Head. 240x240 px.
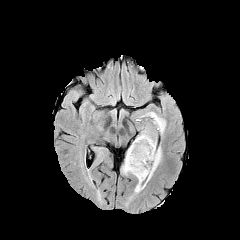
FLAIR MRI.
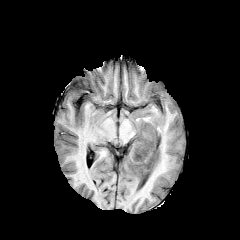
Same slice, T1-weighted MR.
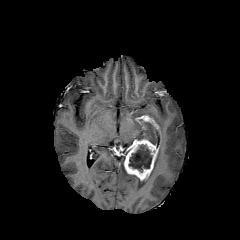
Post-contrast T1-weighted MR.
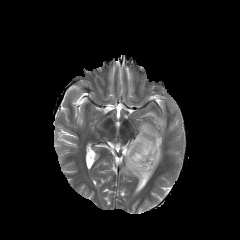
T2-weighted MR of the same slice.
2 non-enhancing tumor core regions are located at rect(128, 144, 155, 172); rect(137, 137, 156, 145). 3 edema regions are located at rect(136, 122, 157, 143); rect(143, 110, 165, 136); rect(134, 145, 161, 193). 2 enhancing tumor regions are located at rect(138, 116, 158, 128); rect(124, 139, 158, 180).